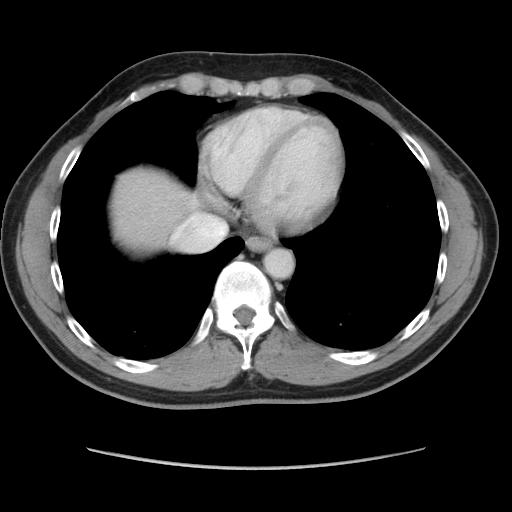 Liver; CT slice
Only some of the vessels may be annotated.
Segmented structures:
* hepatic vessel: x1=176 y1=234 x2=177 y2=236, x1=191 y1=215 x2=225 y2=242